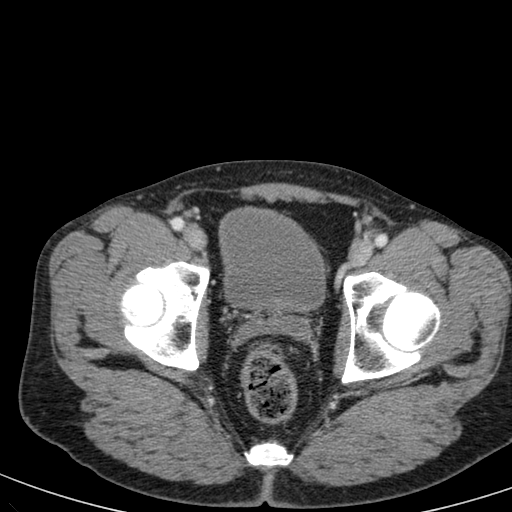
CT image; Pelvis; Image size 512x512
The urinary bladder is located at 219:207:324:312.